Head
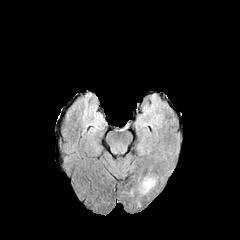
FLAIR MR image.
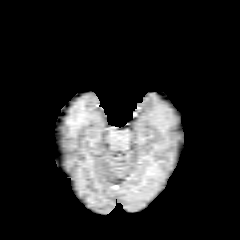
T1-weighted MR image.
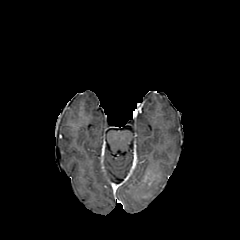
Post-contrast T1-weighted MRI of the same slice.
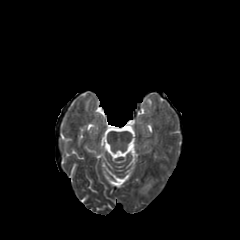
T2-weighted MRI.
Segmented structures:
* edema: [x1=140, y1=177, x2=156, y2=193]